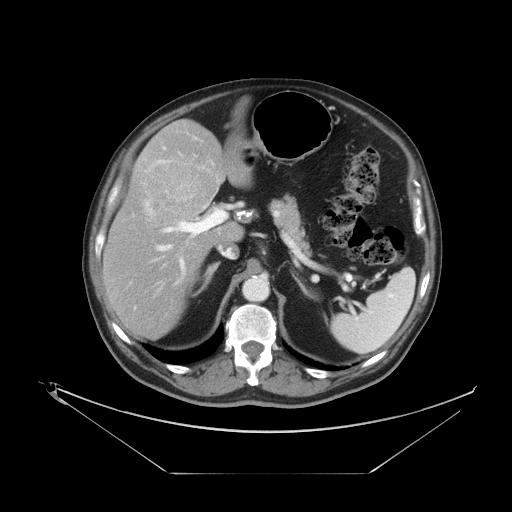
CT
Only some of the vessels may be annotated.
Hepatic vessel: [163,148,165,149], [158,160,168,163], [144,199,153,215], [144,183,146,184], [157,244,171,250], [180,258,185,273], [164,207,225,235], [176,282,178,283], [204,205,206,207], [145,170,149,172].
Liver tumor: [150,162,215,210].